MR; 320x320 px 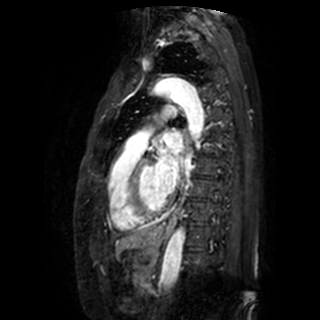

Segmented structures:
* left atrium: box(155, 132, 181, 192)